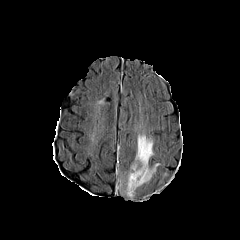
FLAIR MRI.
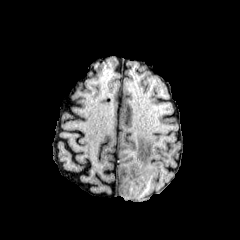
T1-weighted MR image of the same slice.
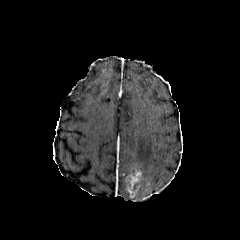
Same slice, post-contrast T1-weighted MR.
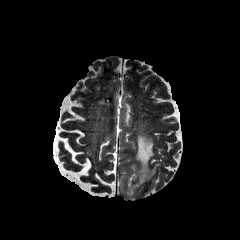
T2-weighted MR image.
240x240 px
{
  "edema": [
    "132:132:160:184"
  ],
  "enhancing_tumor": [
    "125:167:143:198"
  ]
}